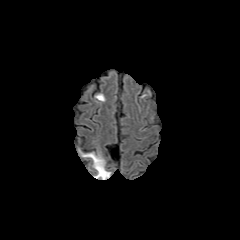
FLAIR magnetic resonance.
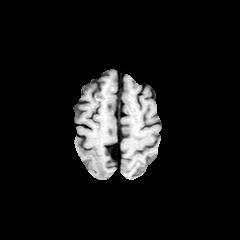
Same slice, T1-weighted MRI.
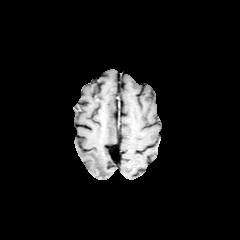
Post-contrast T1-weighted MR image.
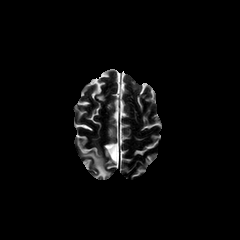
Same slice, T2-weighted MRI.
edema: <bbox>80, 150, 110, 179</bbox>